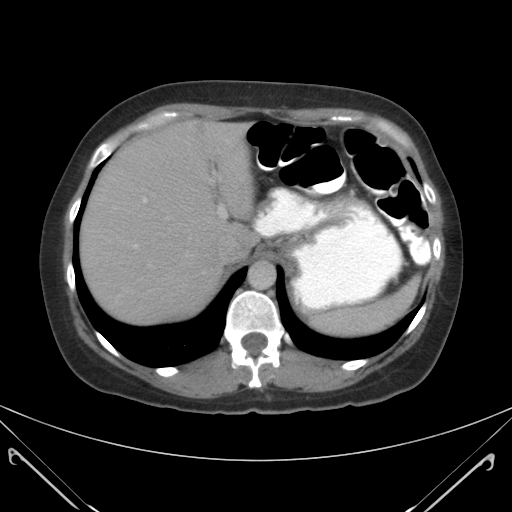
CT image
spleen:
  - [312,277,419,336]